Abdomen | Image size 512x512 | CT scan slice
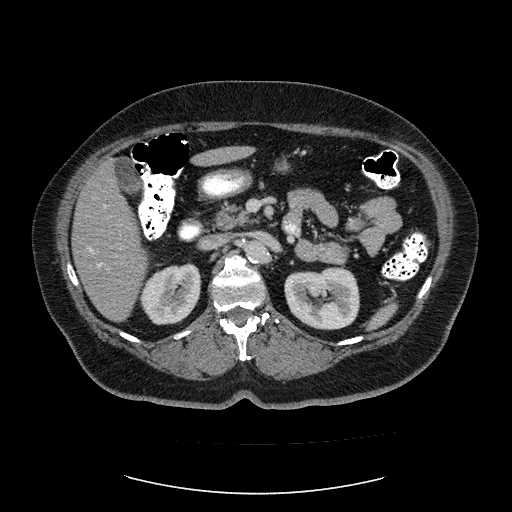
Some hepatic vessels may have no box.
Hepatic vessel = 94, 198, 96, 199; 104, 205, 106, 206; 88, 247, 93, 251; 98, 263, 101, 267; 108, 215, 110, 216.